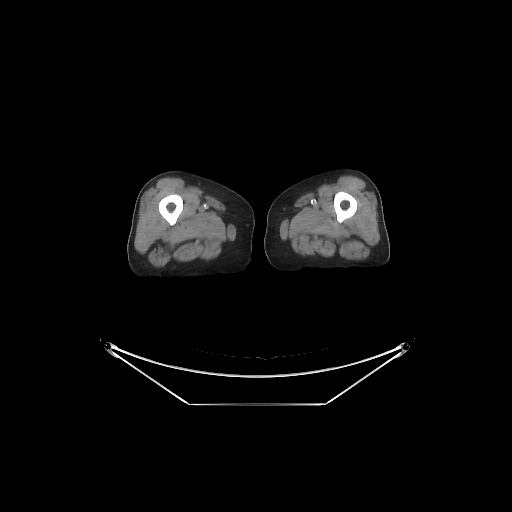
Computed tomography
• bone: bbox(334, 191, 356, 222); bbox(159, 193, 182, 225)